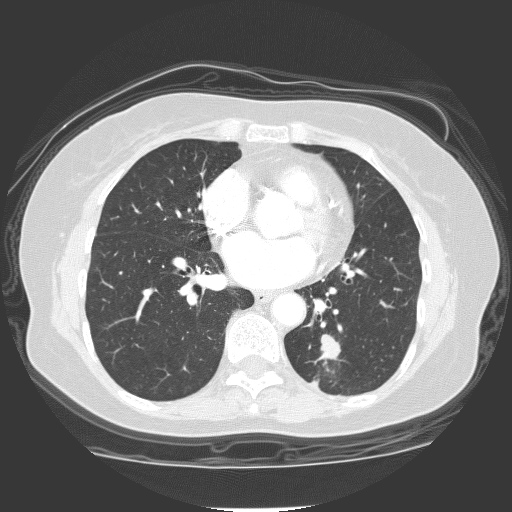

512x512 px; CT image

{
  "lung_tumor": [
    "(x1=321, y1=333, x2=341, y2=359)"
  ]
}